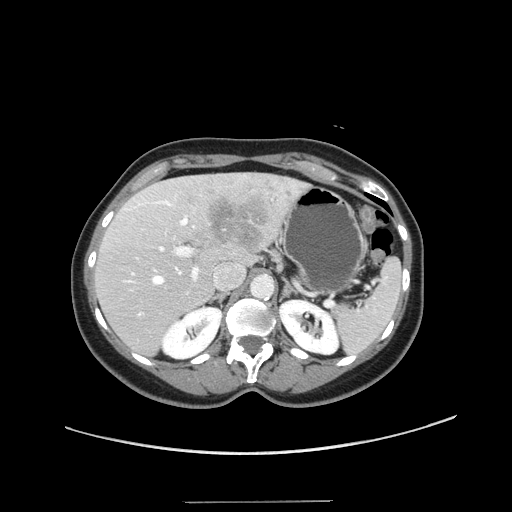
Computed tomography. Liver.
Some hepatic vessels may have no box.
10 hepatic vessel regions are bounded by 160,247,163,249; 193,267,197,277; 214,264,243,288; 154,276,162,283; 176,268,180,272; 181,217,187,223; 176,247,191,254; 163,201,171,204; 132,272,134,274; 139,313,142,314. The liver tumor appears at 204,190,274,255.